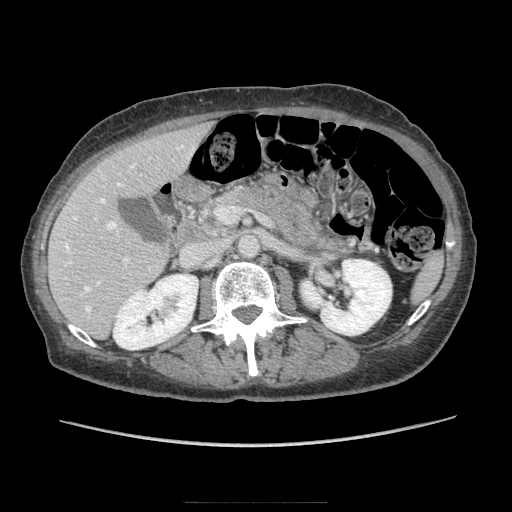
512x512. Computed tomography. {"pancreas": ["(200,185,323,245)"]}